FLAIR MR.
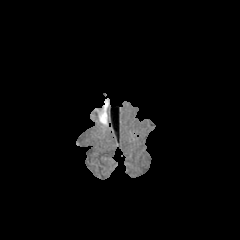
T1-weighted MRI.
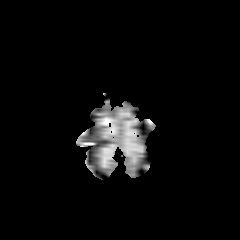
Post-contrast T1-weighted magnetic resonance.
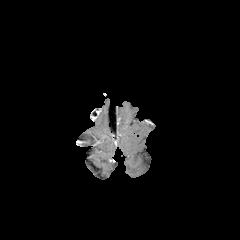
T2-weighted MRI.
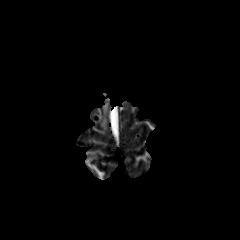
Head | Image size 240x240
The edema appears at 96,102,108,126.